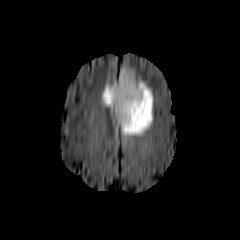
FLAIR MR image.
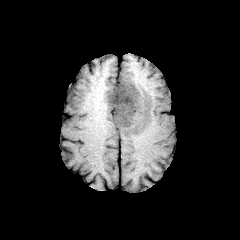
Same slice, T1-weighted MR image.
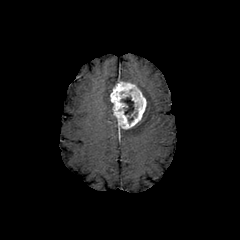
Post-contrast T1-weighted MR.
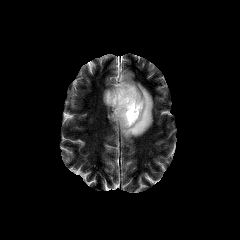
Same slice, T2-weighted MR image.
Non-enhancing tumor core: bounding box l=122, t=97, r=134, b=115.
Enhancing tumor: bounding box l=110, t=77, r=146, b=129.
Edema: bounding box l=120, t=69, r=153, b=138; l=102, t=81, r=115, b=108.